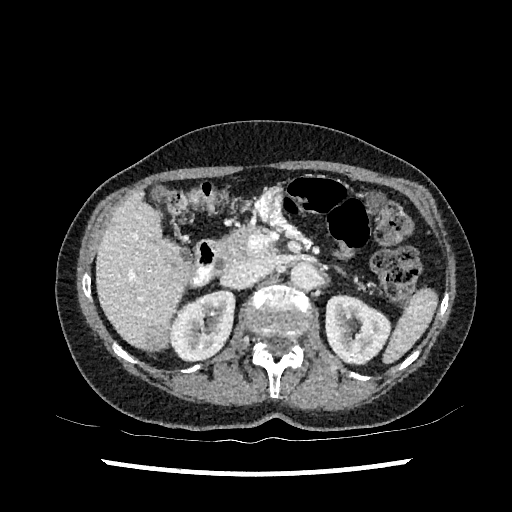

CT scan slice | 512x512
The focal liver lesion lies within <bbox>145, 327, 167, 348</bbox>. 2 kidney regions are located at <bbox>326, 296, 389, 363</bbox>, <bbox>171, 291, 234, 360</bbox>. The liver is located at <bbox>97, 191, 187, 349</bbox>.